Head, Slice index 45
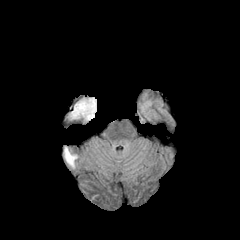
FLAIR MR image.
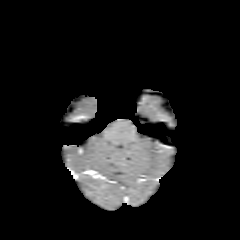
Same slice, T1-weighted MR image.
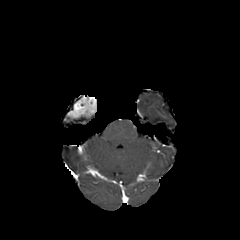
Post-contrast T1-weighted MRI of the same slice.
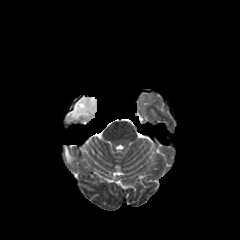
T2-weighted MR.
The edema is at 64, 147, 76, 166. The enhancing tumor lies within 68, 97, 96, 119.